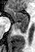
Image size 35x52. MRI.

Anterior hippocampus = x1=7 y1=7 x2=27 y2=21.
Posterior hippocampus = x1=13 y1=21 x2=27 y2=34.